Head.
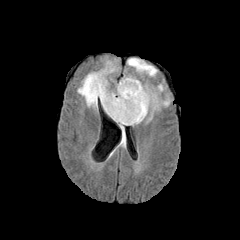
FLAIR magnetic resonance.
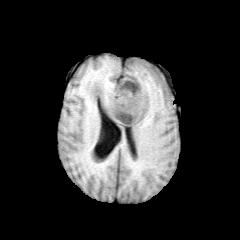
Same slice, T1-weighted MR image.
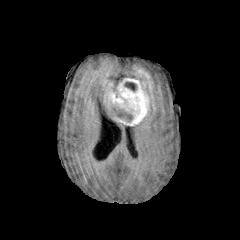
Post-contrast T1-weighted MR image.
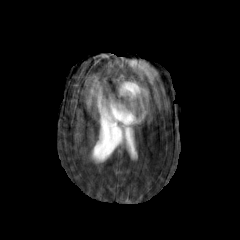
T2-weighted magnetic resonance.
{"enhancing_tumor": ["136:69:149:79", "103:77:153:125"], "non-enhancing_tumor_core": ["124:82:137:91", "111:106:132:121"], "edema": ["77:61:125:147", "147:109:153:121", "126:58:169:109"]}